Abdomen; Slice 32/151; Image size 512x512; CT; Field of view 421x421 mm 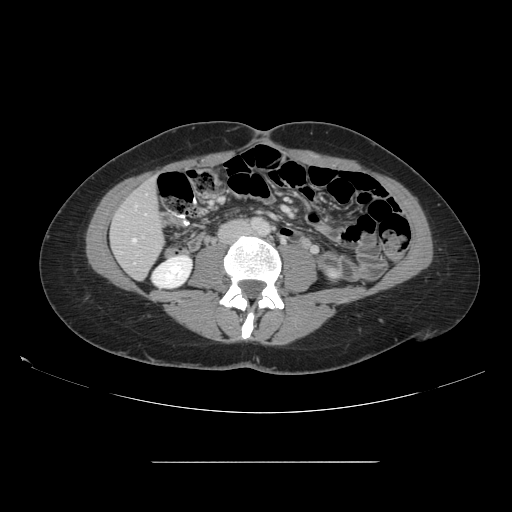

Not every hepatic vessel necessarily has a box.
- hepatic vessel: bbox=[132, 239, 136, 242]